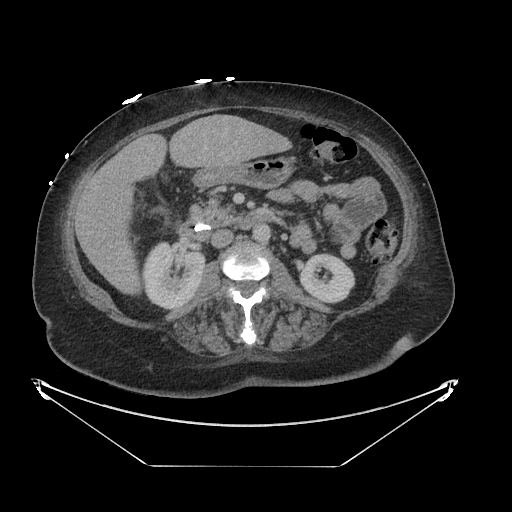

512x512 px | Computed tomography
Pancreas: 203,198,239,226.